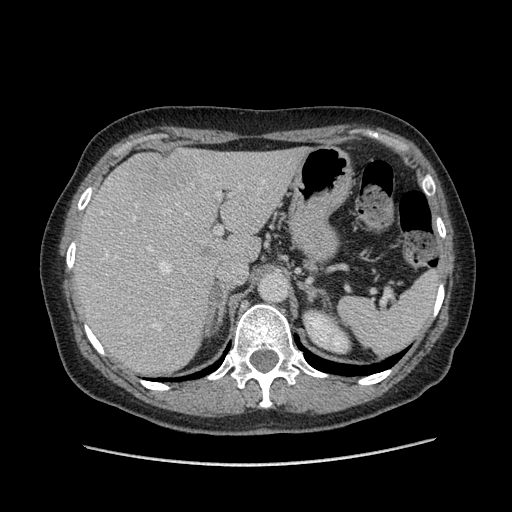
CT | Liver
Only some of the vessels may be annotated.
Annotated regions:
* hepatic vessel: [131,218,135,221], [134,273,143,280], [216,192,220,197], [159,261,170,273], [214,227,222,234], [239,186,240,187], [152,273,154,275], [128,282,131,284], [136,204,137,207], [148,247,152,250]